Slice index 255, CT
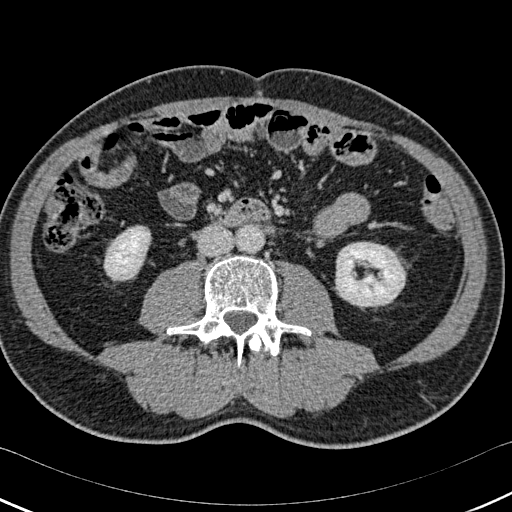
bone: 167:256:310:367 | kidney: 104:226:150:279, 336:242:404:306